CT slice | Slice index 45 | 512x512 px 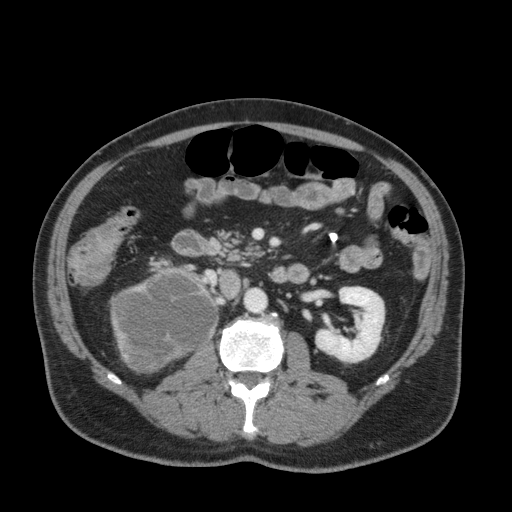
kidney:
  - <box>316,287,383,361</box>